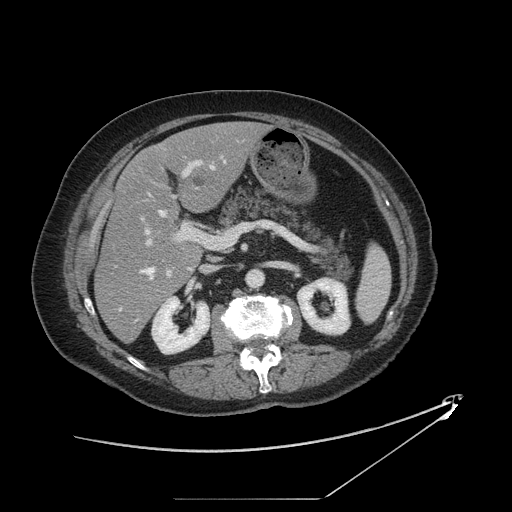
CT image | Image size 512x512

{
  "pancreas": [
    "[216, 183, 355, 279]"
  ]
}